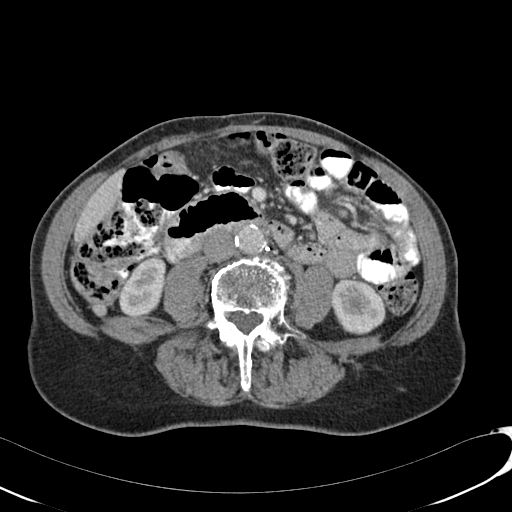
Image size 512x512 | CT image

• liver: (x1=75, y1=168, x2=124, y2=241)
• kidney: (x1=120, y1=258, x2=164, y2=316), (x1=332, y1=280, x2=384, y2=332)